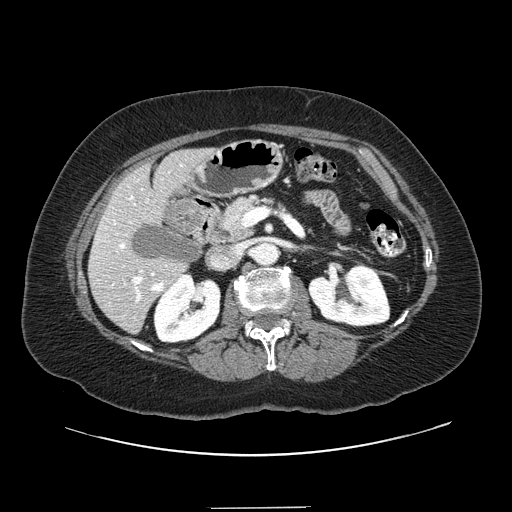

512x512 px, Computed tomography
• pancreas: l=211, t=195, r=285, b=244